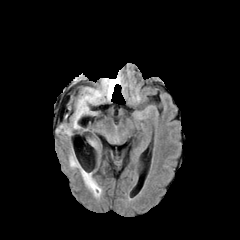
FLAIR MR.
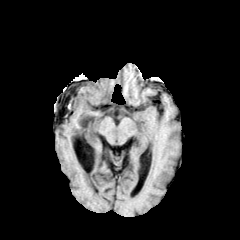
T1-weighted MRI.
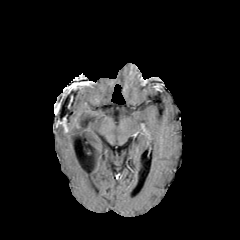
Post-contrast T1-weighted MRI.
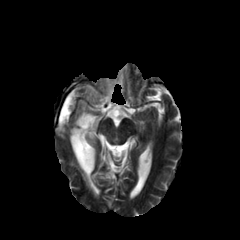
T2-weighted MR.
Head
3 edema regions are bounded by x1=69 y1=155 x2=101 y2=197, x1=60 y1=124 x2=71 y2=135, x1=73 y1=80 x2=113 y2=128.